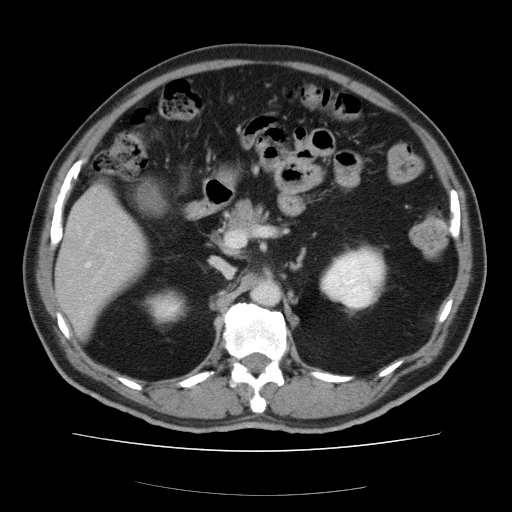
CT image, Image size 512x512, Liver

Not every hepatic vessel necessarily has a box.
<segmentation>
  <hepatic_vessel><box>85,262,89,266</box>, <box>88,236,89,238</box></hepatic_vessel>
</segmentation>